240x240. Slice 63/155. Brain.
FLAIR MRI.
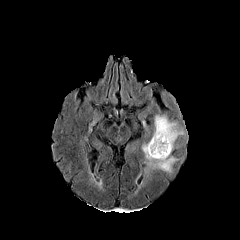
T1-weighted MR.
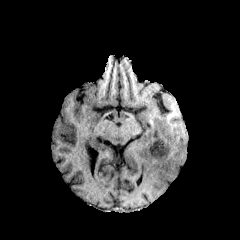
Post-contrast T1-weighted MRI.
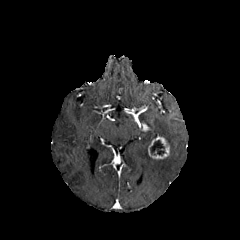
T2-weighted MR.
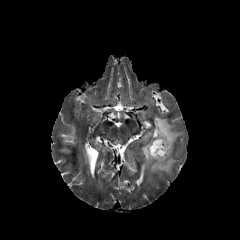
Non-enhancing tumor core = region(149, 140, 165, 155).
Edema = region(142, 114, 183, 173).
Enhancing tumor = region(147, 136, 170, 159).